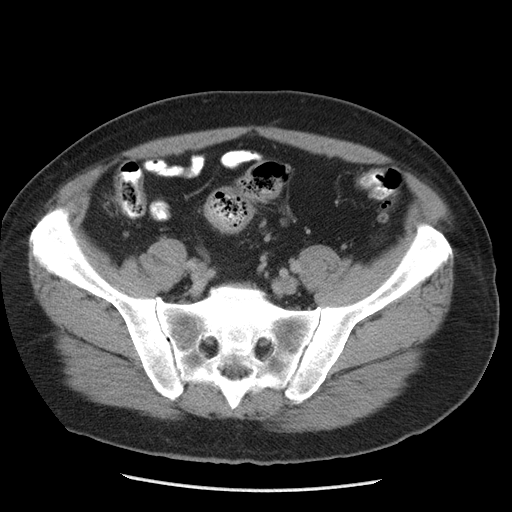

CT

The colon tumor lies within (x1=204, y1=206, x2=252, y2=233).